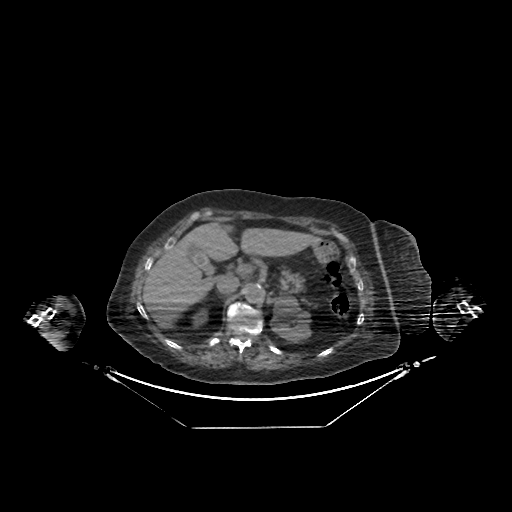
Computed tomography. Liver.
Kidney = rect(192, 310, 206, 325); rect(271, 298, 311, 342).
Liver = rect(142, 220, 322, 328).